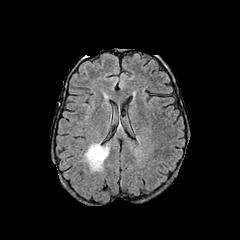
FLAIR magnetic resonance.
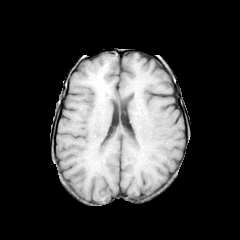
Same slice, T1-weighted magnetic resonance.
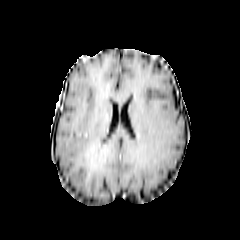
Same slice, post-contrast T1-weighted MR image.
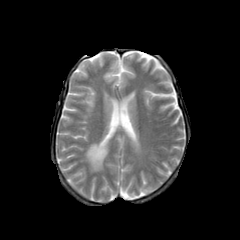
Same slice, T2-weighted MR image.
Head.
Annotated regions:
* edema: x1=83 y1=140 x2=105 y2=172
* non-enhancing tumor core: x1=90 y1=146 x2=108 y2=169